Abdomen; Computed tomography; Slice index 35; Image size 512x512
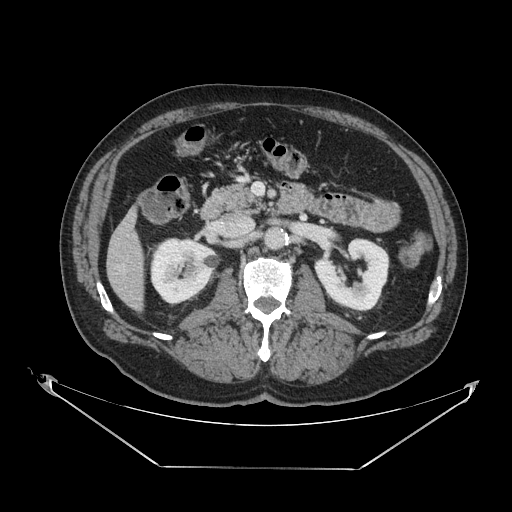 The pancreas appears at 212:182:263:216.